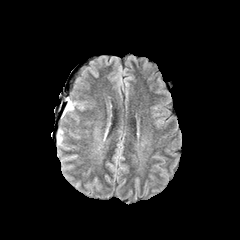
FLAIR MR image.
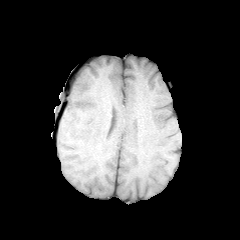
T1-weighted MR.
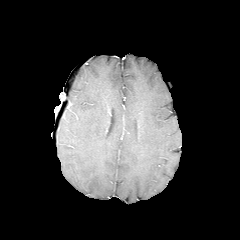
Post-contrast T1-weighted magnetic resonance.
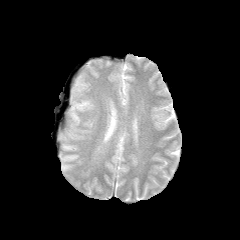
T2-weighted MR image of the same slice.
Image size 240x240 | Brain
<segmentation>
  <edema>x1=66 y1=100 x2=87 y2=111</edema>
</segmentation>